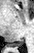
MRI slice; Medial temporal lobe
posterior_hippocampus:
  - <box>8,39,24,46</box>